Field of view 360x360 mm. CT slice.

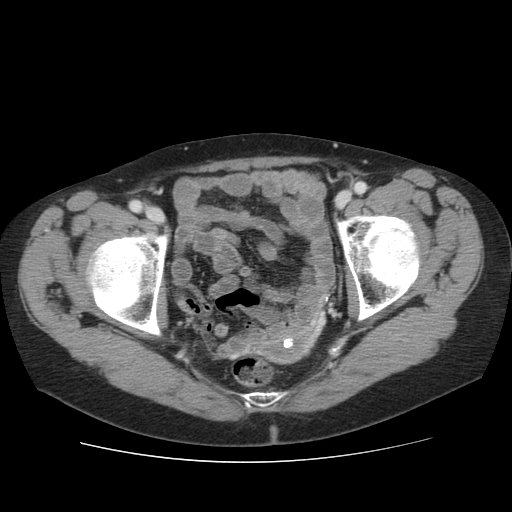 3 bone regions appear at box=[83, 228, 169, 336]; box=[335, 210, 427, 321]; box=[228, 390, 284, 409].